Image size 512x512; Computed tomography; Slice 59 of 90

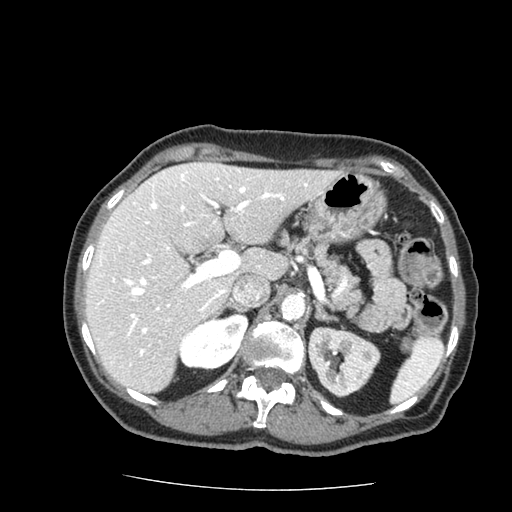 pancreas:
  - bbox(293, 235, 365, 312)